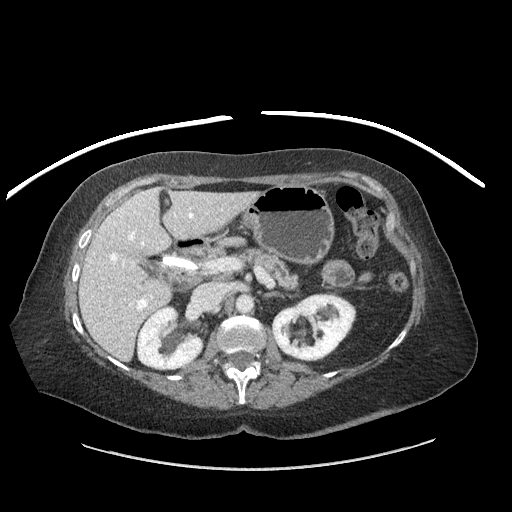

512x512 | Computed tomography | Abdomen

The pancreas lies within l=242, t=250, r=298, b=289.